CT scan slice 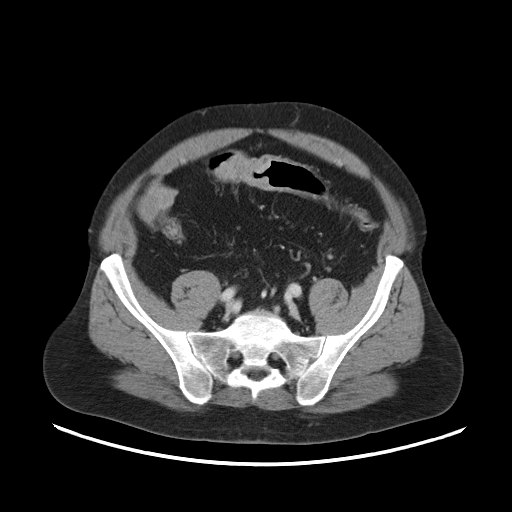 Colon tumor = <box>215,154,271,190</box>.